Image size 240x240 | Head
FLAIR MR image.
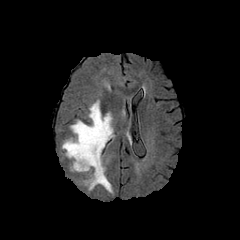
T1-weighted MR.
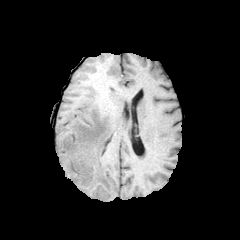
Post-contrast T1-weighted MRI.
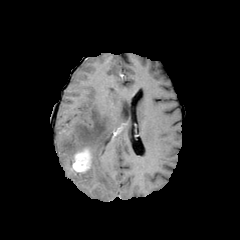
T2-weighted magnetic resonance.
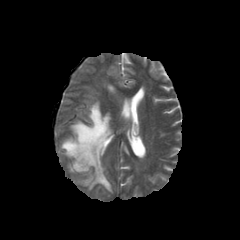
Annotated regions:
- enhancing tumor: left=68, top=149, right=92, bottom=173
- edema: left=60, top=101, right=113, bottom=193